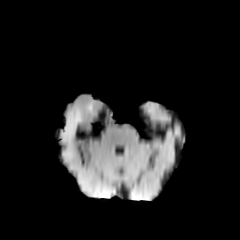
FLAIR MR image.
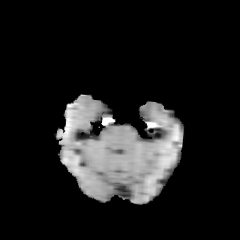
Same slice, T1-weighted MRI.
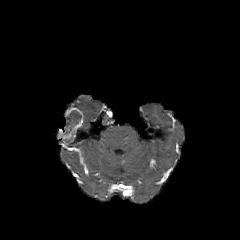
Post-contrast T1-weighted MR of the same slice.
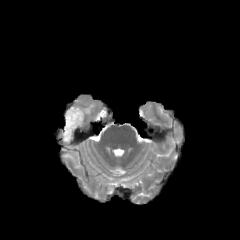
Same slice, T2-weighted MR.
The enhancing tumor lies within x1=57 y1=107 x2=83 y2=142. The non-enhancing tumor core is bounded by x1=65 y1=110 x2=81 y2=126.